240x240. Head.
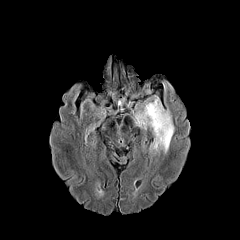
FLAIR MR.
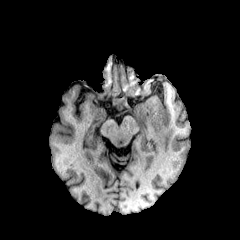
Same slice, T1-weighted MR image.
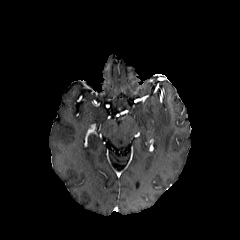
Post-contrast T1-weighted magnetic resonance.
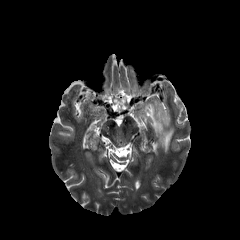
T2-weighted magnetic resonance.
edema:
  - [x1=134, y1=96, x2=174, y2=156]